CT slice. Image width 421 mm. Liver.
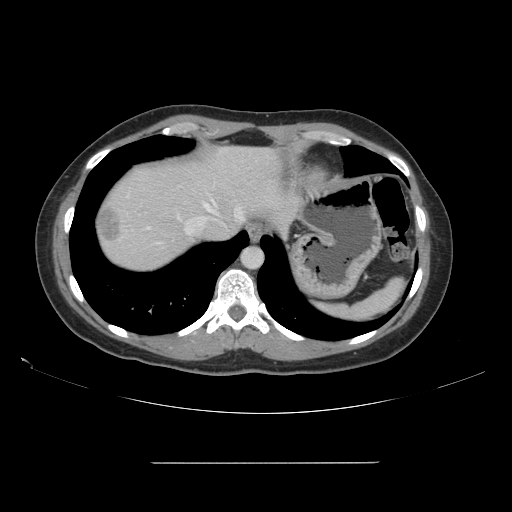
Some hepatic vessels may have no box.
Hepatic vessel = bbox=[235, 208, 241, 219]; bbox=[185, 227, 193, 233]; bbox=[205, 200, 215, 212]; bbox=[148, 227, 149, 228]; bbox=[195, 217, 205, 224].
Liver tumor = bbox=[99, 206, 121, 245].